Computed tomography. Slice index 33. Abdomen.
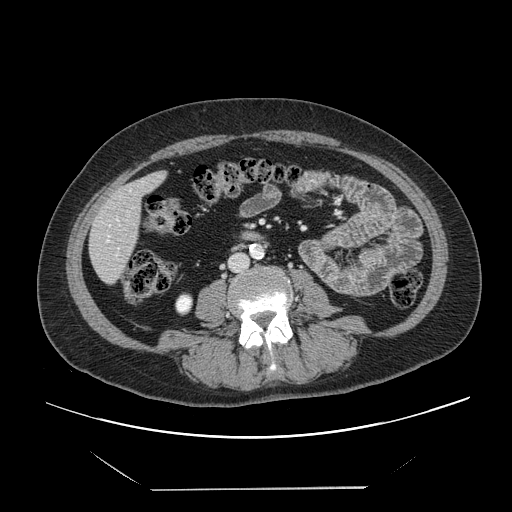

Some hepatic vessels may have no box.
{"hepatic_vessel": ["(x1=106, y1=234, x2=110, y2=242)", "(x1=129, y1=189, x2=131, y2=191)", "(x1=116, y1=217, x2=118, y2=222)", "(x1=108, y1=225, x2=110, y2=227)"]}